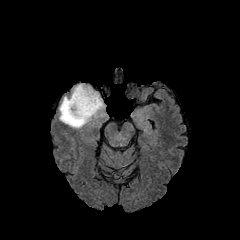
FLAIR magnetic resonance.
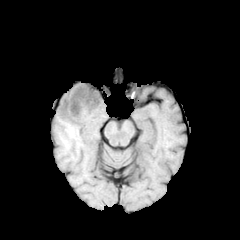
T1-weighted MR.
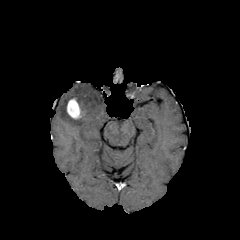
Post-contrast T1-weighted magnetic resonance of the same slice.
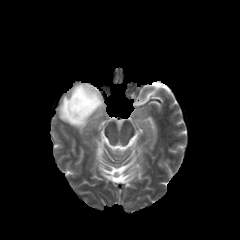
Same slice, T2-weighted MR.
240x240
The enhancing tumor is bounded by <bbox>67, 98, 85, 119</bbox>. The edema lies within <bbox>59, 83, 105, 131</bbox>.